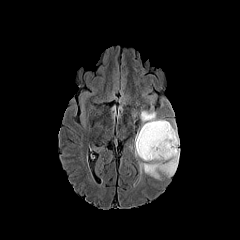
FLAIR magnetic resonance.
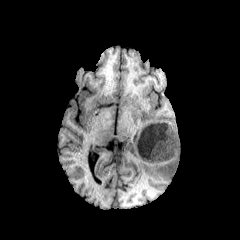
T1-weighted MR image.
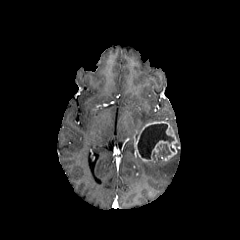
Post-contrast T1-weighted MR.
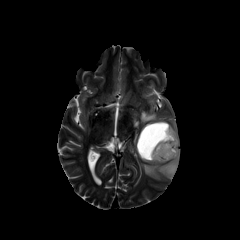
T2-weighted MR.
2 non-enhancing tumor core regions are located at 137,123,174,159; 157,145,170,159. The enhancing tumor is at 135,121,177,161. 2 edema regions appear at 139,96,169,130; 137,119,180,179.